Slice 376/771. CT image. Liver. 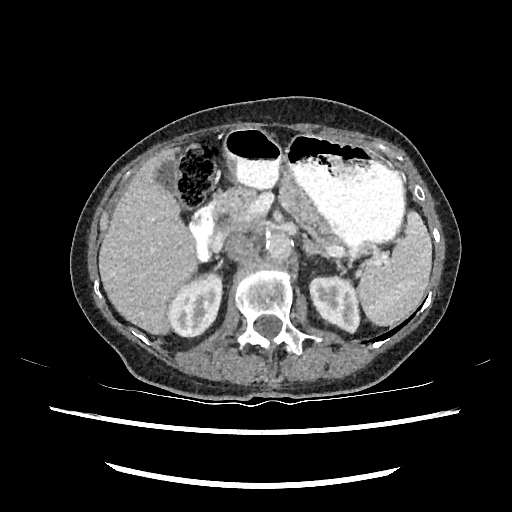 kidney: (x1=169, y1=276, x2=221, y2=335), (x1=310, y1=278, x2=358, y2=329) | liver: (x1=99, y1=148, x2=196, y2=333)